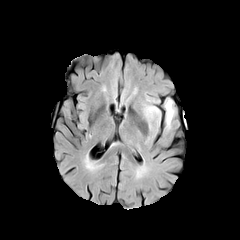
FLAIR MR.
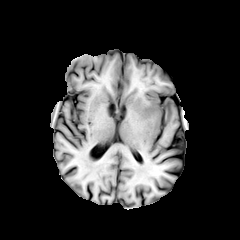
T1-weighted MR of the same slice.
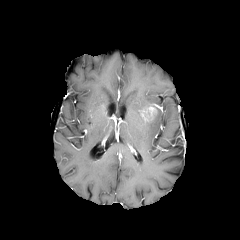
Post-contrast T1-weighted MRI of the same slice.
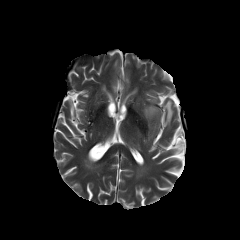
Same slice, T2-weighted MR image.
The edema is at bbox(165, 99, 174, 127).